Slice 99 of 565; CT; Image width 335 mm 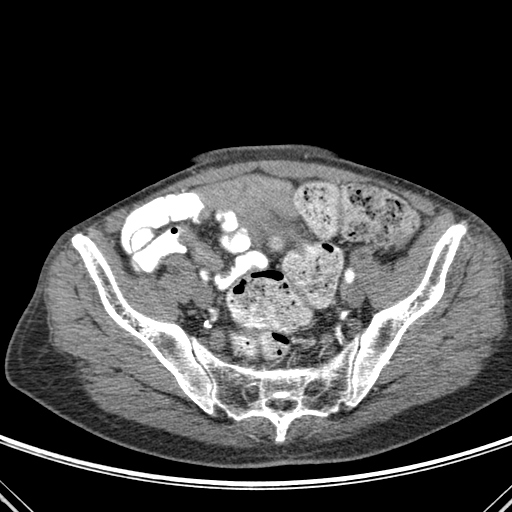
bone:
  - bbox=[71, 222, 466, 441]